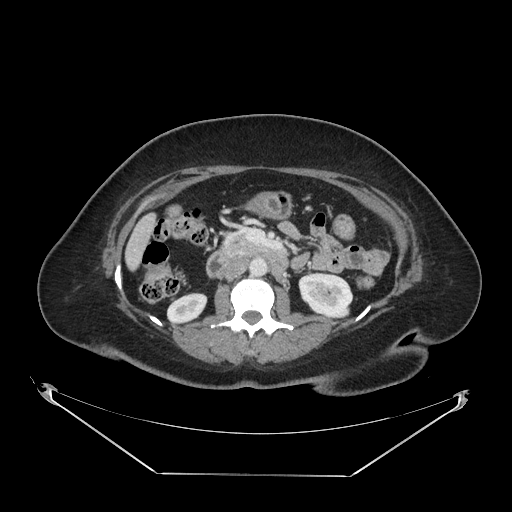

Computed tomography
Pancreas — [222, 233, 267, 255].